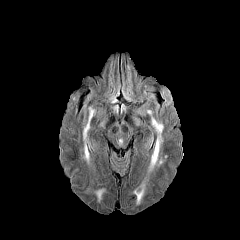
FLAIR magnetic resonance.
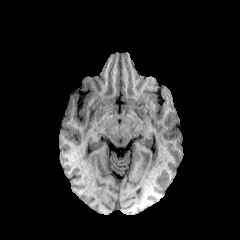
T1-weighted magnetic resonance of the same slice.
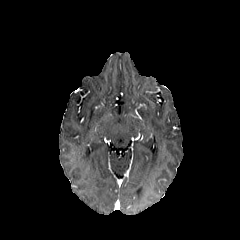
Same slice, post-contrast T1-weighted MR.
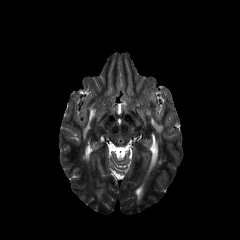
T2-weighted MR.
Brain
Segmented structures:
* edema: box(94, 189, 104, 200); box(134, 182, 145, 204); box(144, 118, 162, 179); box(82, 107, 95, 163)